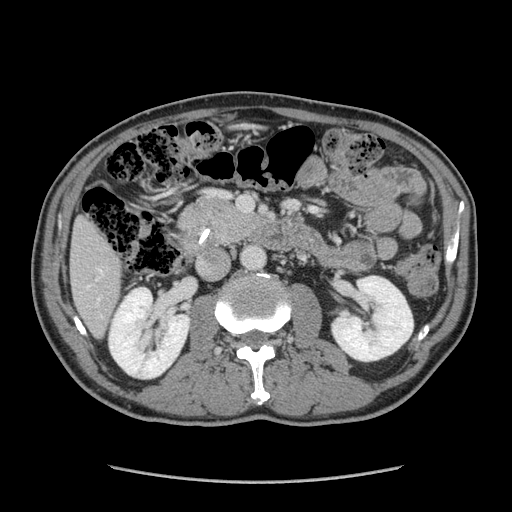

CT image. Pancreas at 179 195 263 246.